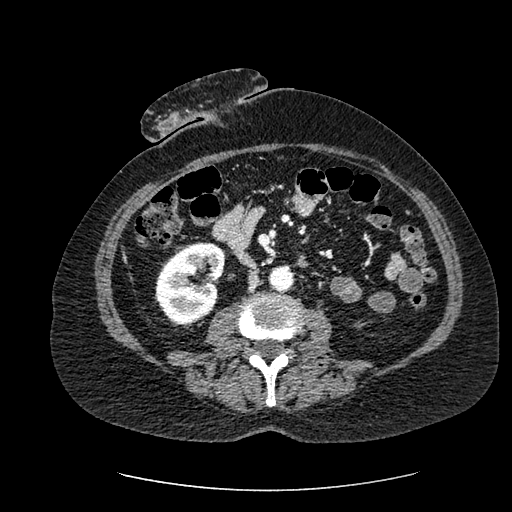

Image size 512x512 | Computed tomography | Liver
<segmentation>
  <liver>121, 244, 127, 265</liver>
  <kidney>156, 243, 224, 324</kidney>
</segmentation>